Brain; Slice 109 of 155
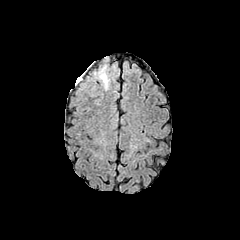
FLAIR MR image.
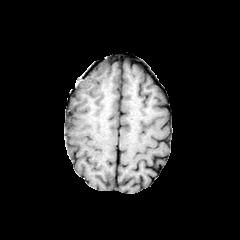
T1-weighted MR.
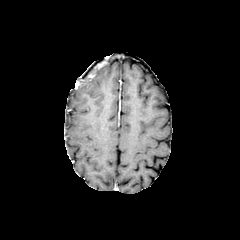
Post-contrast T1-weighted MR image of the same slice.
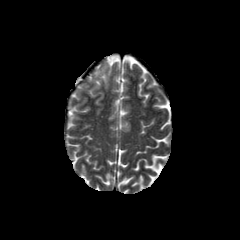
T2-weighted MRI.
Findings:
- edema: l=88, t=62, r=112, b=87